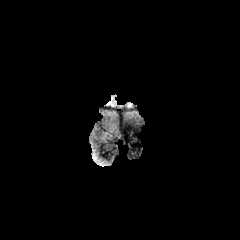
FLAIR magnetic resonance.
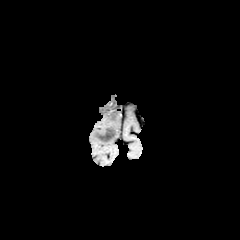
T1-weighted MR image.
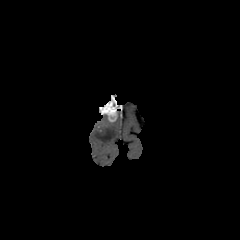
Post-contrast T1-weighted MR image.
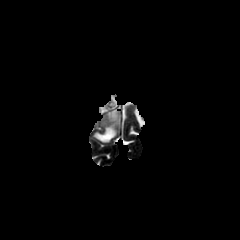
T2-weighted MR image.
Brain.
The edema appears at l=95, t=122, r=116, b=141. The enhancing tumor is at l=99, t=95, r=119, b=122.